FLAIR MR.
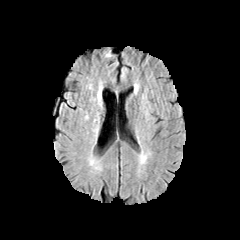
T1-weighted magnetic resonance.
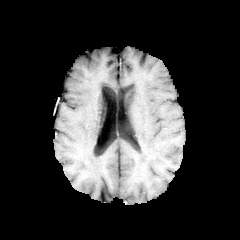
Post-contrast T1-weighted magnetic resonance.
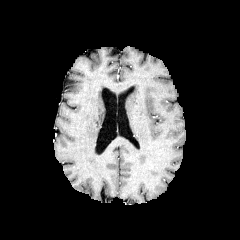
T2-weighted MRI.
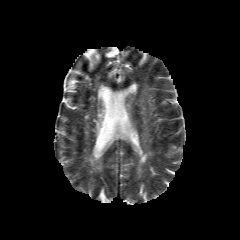
Head.
The edema is at 138,149,149,171.